CT slice
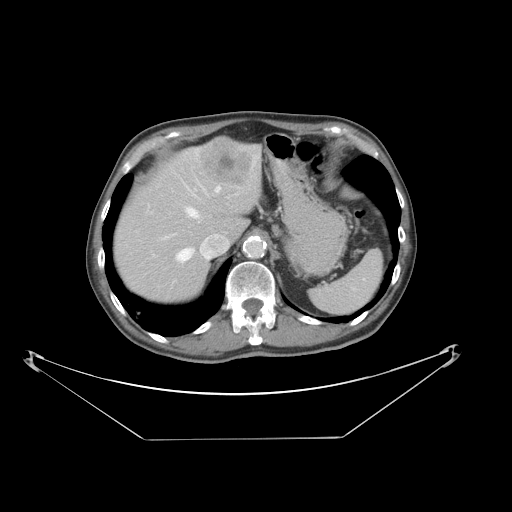 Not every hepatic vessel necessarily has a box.
The liver tumor is bounded by 199,136,254,187. 7 hepatic vessel regions appear at 186,207,198,217; 190,233,192,235; 200,233,224,251; 182,181,201,200; 215,186,220,192; 177,248,194,261; 202,187,207,193.